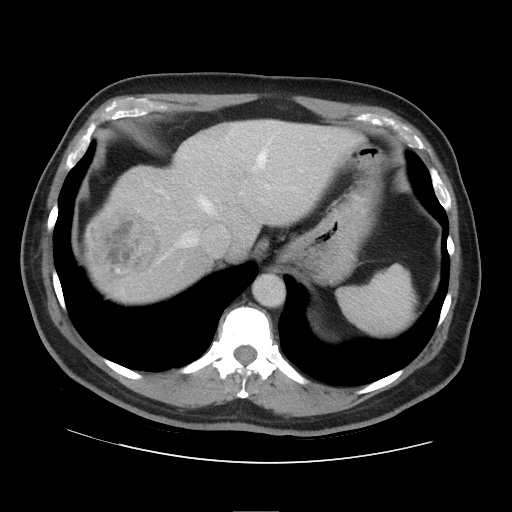 CT image; Liver
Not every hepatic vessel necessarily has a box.
The liver tumor appears at 87, 205, 163, 282. 2 hepatic vessel regions are located at 198, 194, 215, 214; 175, 231, 198, 246.